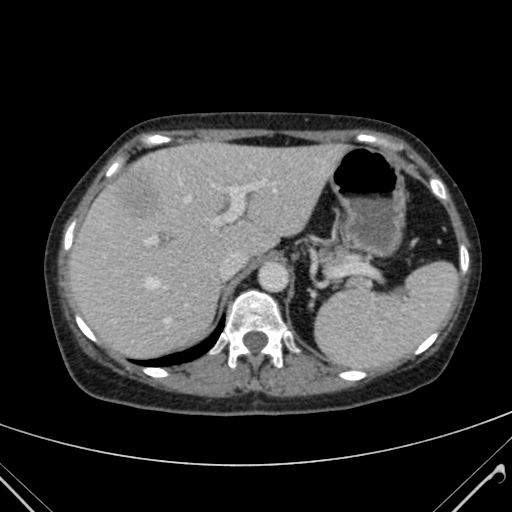

CT image
The liver lesion is located at bbox=[116, 168, 165, 219]. The liver lies within bbox=[70, 142, 346, 356].